CT. 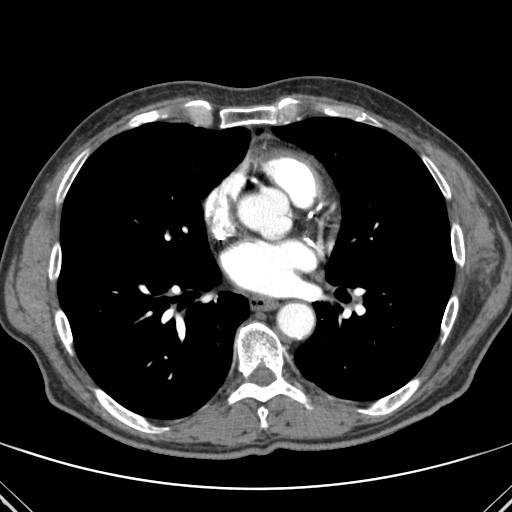 {"partial": true, "lung": ["(58,122,250,418)", "(273,117,454,400)"], "bone": {"n_total": 16, "boxes": ["(441,296,458,341)", "(423,156,450,198)", "(258,407,267,427)", "(49,244,61,279)", "(228,322,310,408)", "(325,108,373,121)", "(56,152,85,201)", "(176,315,182,324)", "(94,389,167,433)", "(186,100,210,109)", "(358,379,419,415)", "(451,224,464,266)", "(129,112,157,126)", "(220,98,297,127)", "(55,310,72,353)"]}}